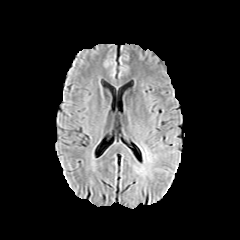
FLAIR magnetic resonance.
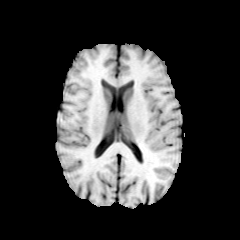
T1-weighted MR image of the same slice.
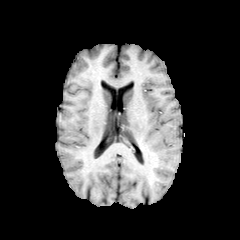
Post-contrast T1-weighted MR.
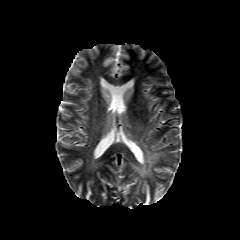
T2-weighted MRI.
240x240 px.
Edema at region(142, 149, 153, 167).